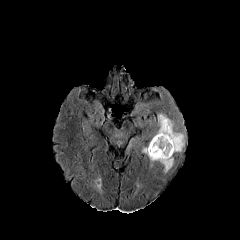
FLAIR MRI.
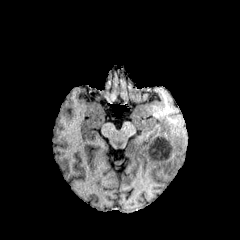
T1-weighted MRI of the same slice.
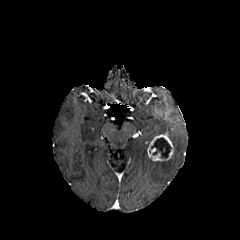
Post-contrast T1-weighted magnetic resonance.
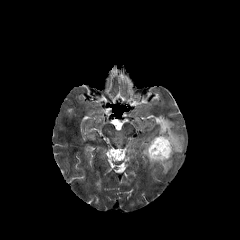
Same slice, T2-weighted MR.
The enhancing tumor lies within l=147, t=132, r=173, b=161. The non-enhancing tumor core is at l=151, t=137, r=172, b=158. 2 edema regions are bounded by l=155, t=113, r=185, b=152; l=156, t=157, r=173, b=173.